Image width 32 mm | MR | Medial temporal lobe | Image size 32x49

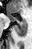
{
  "anterior_hippocampus": [
    "x1=7 y1=13 x2=25 y2=21"
  ],
  "posterior_hippocampus": [
    "x1=14 y1=22 x2=26 y2=36"
  ]
}